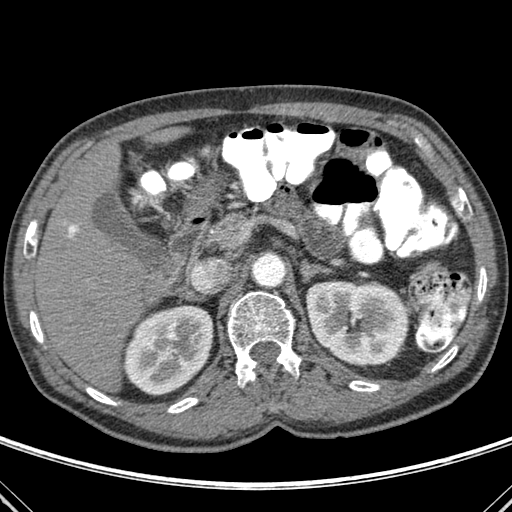 CT slice
Liver: rect(34, 150, 161, 391); rect(144, 127, 187, 142).
Kidney: rect(307, 282, 406, 363); rect(126, 306, 211, 393); rect(157, 351, 170, 362).
Bone: rect(30, 311, 43, 342); rect(168, 397, 197, 412); rect(432, 346, 457, 371); rect(454, 188, 468, 210); rect(227, 291, 301, 386); rect(349, 380, 379, 391); rect(86, 387, 116, 405); rect(24, 220, 36, 254); rect(477, 267, 487, 300).